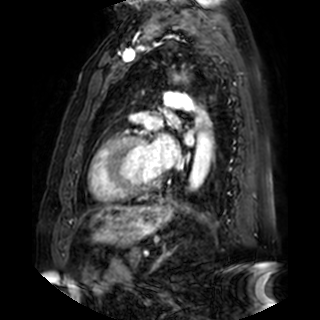

MRI, 320x320, Cardiac
2 left atrium regions are located at l=146, t=136, r=178, b=167; l=184, t=132, r=194, b=144.